CT scan slice. Chest. Slice index 113. 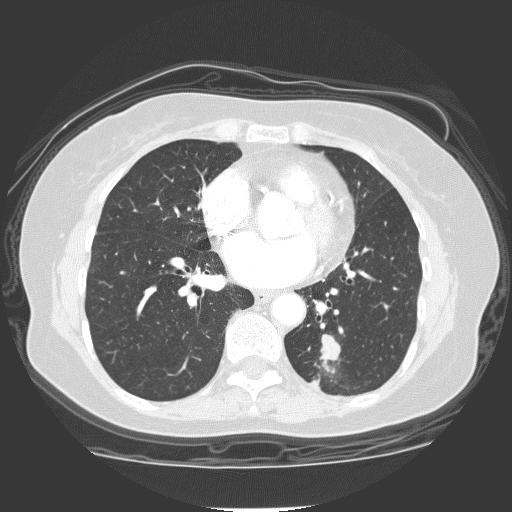
- lung tumor: (310, 334, 341, 390)